512x512 px; CT image

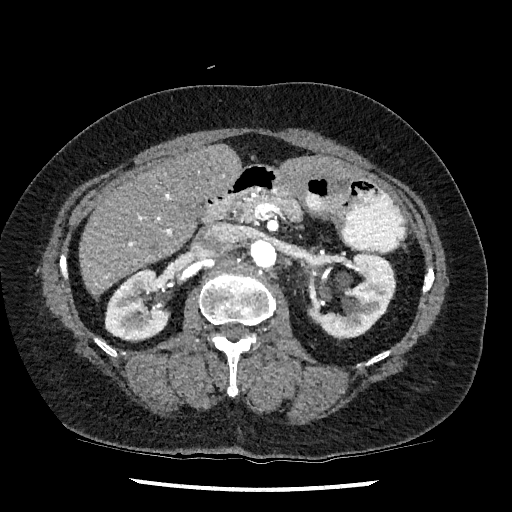
kidney: <bbox>105, 263, 184, 339</bbox>, <bbox>310, 254, 394, 337</bbox> | liver: <bbox>79, 147, 240, 295</bbox>, <bbox>284, 158, 362, 180</bbox>